Field of view 240x240 mm. Head.
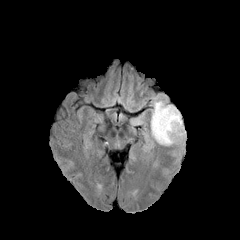
FLAIR MR.
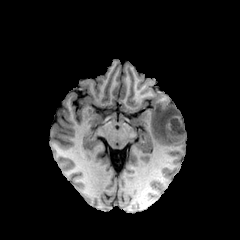
T1-weighted MR.
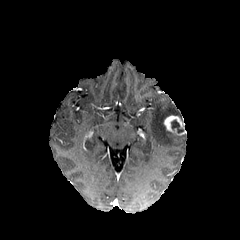
Same slice, post-contrast T1-weighted magnetic resonance.
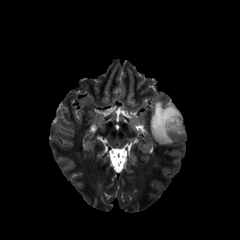
Same slice, T2-weighted MRI.
The edema is bounded by (150,101,180,144). The non-enhancing tumor core is at (171,119,184,133). The enhancing tumor is at (163,115,185,135).